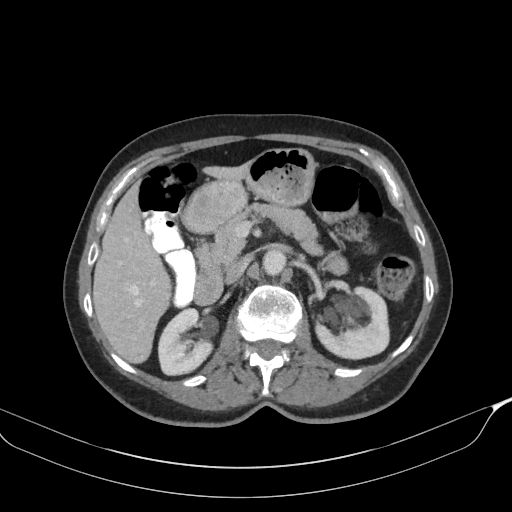
Computed tomography; 512x512 px
2 pancreas regions are bounded by (left=251, top=204, right=320, bottom=252), (left=208, top=210, right=248, bottom=267).